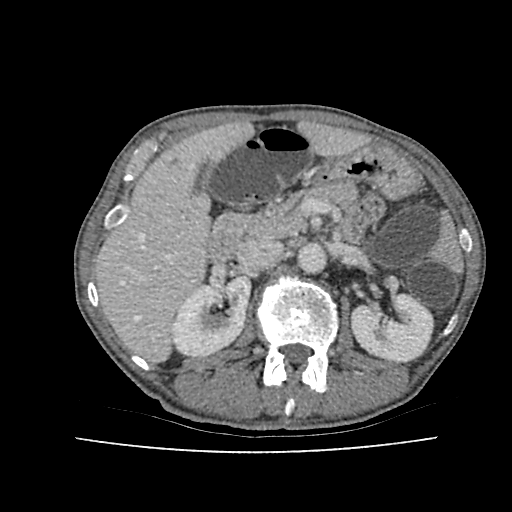
Computed tomography. liver:
  - 302, 125, 362, 152
  - 97, 124, 251, 358
kidney:
  - 352, 295, 432, 360
  - 172, 277, 249, 355